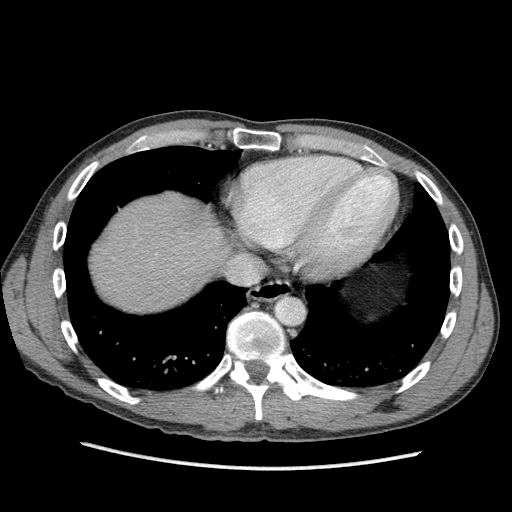 CT.
liver: bbox=[89, 191, 239, 313]